CT; Slice index 39

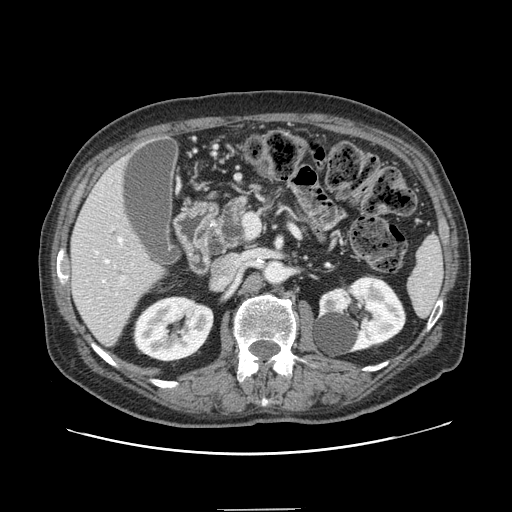
<segmentation>
  <pancreas>x1=202, y1=185, x2=271, y2=254</pancreas>
</segmentation>